CT image; Slice 98/168; 512x512

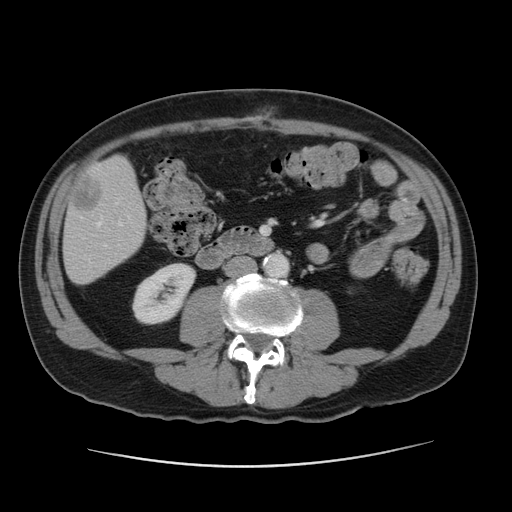 The liver lesion appears at bbox=[72, 176, 102, 211]. The liver lies within bbox=[63, 157, 146, 282]. The kidney lies within bbox=[133, 264, 194, 323].